CT. 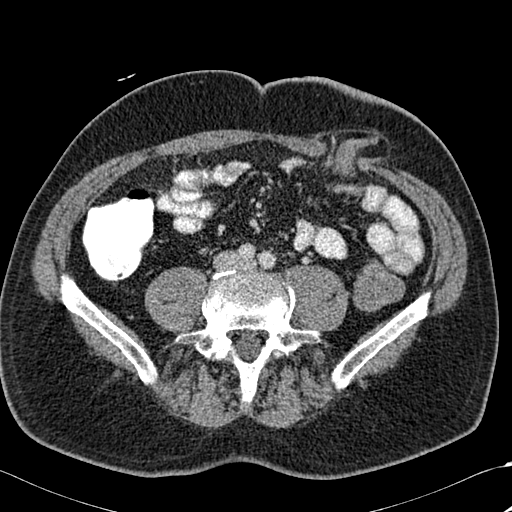 bone: <box>175,269,318,402</box>, <box>332,293,429,388</box>, <box>61,276,157,384</box>